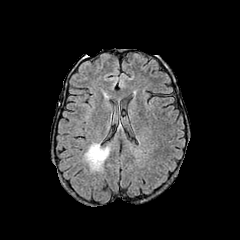
FLAIR MR.
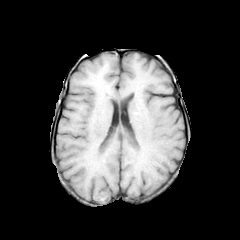
T1-weighted MR image of the same slice.
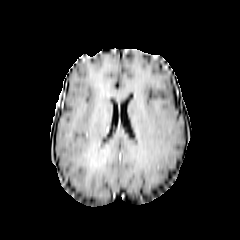
Same slice, post-contrast T1-weighted MRI.
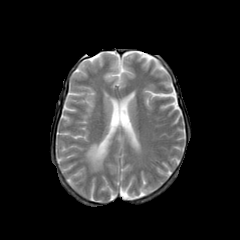
T2-weighted magnetic resonance.
edema: (left=84, top=141, right=111, bottom=172) | non-enhancing tumor core: (left=90, top=145, right=108, bottom=169)